Slice index 48 | Field of view 240x240 mm | Head | 240x240 px
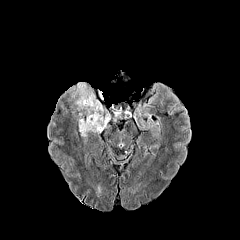
FLAIR MRI.
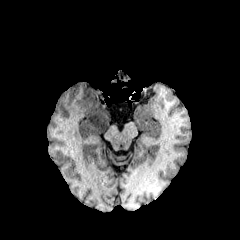
T1-weighted magnetic resonance.
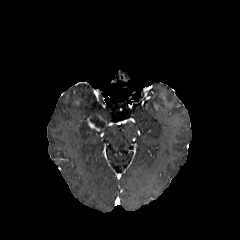
Post-contrast T1-weighted MRI.
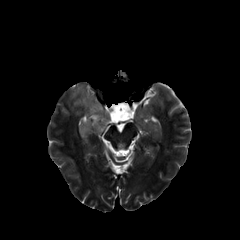
T2-weighted MR of the same slice.
Enhancing tumor at <box>88,116,101,130</box>.
Edema at <box>78,122,101,143</box>, <box>70,83,108,123</box>.
Non-enhancing tumor core at <box>89,112,109,131</box>.